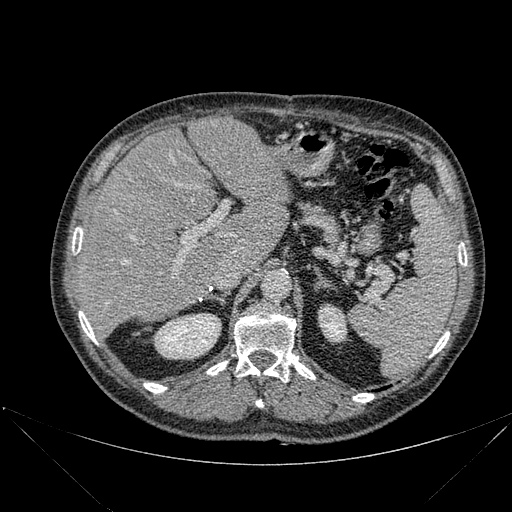
CT scan slice | Abdomen

Liver: [76,117,290,338].
Bone: [72,232,82,253], [430,331,449,357], [234,311,315,381], [144,383,166,393], [353,393,373,402], [458,252,466,265], [207,361,227,375], [79,311,96,343].
Kidney: [318,304,346,341], [155,313,220,358].